CT, 512x512 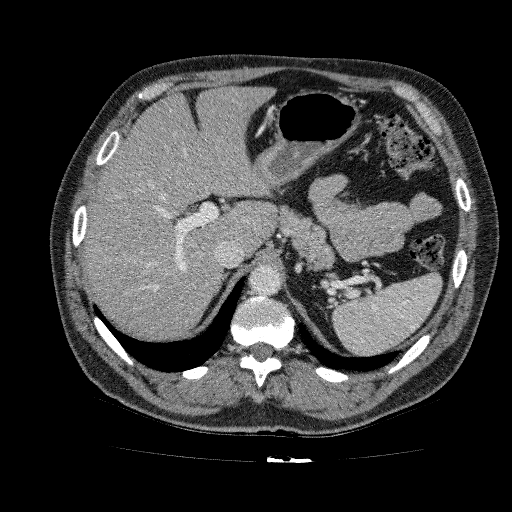

liver:
  - [84, 86, 277, 340]